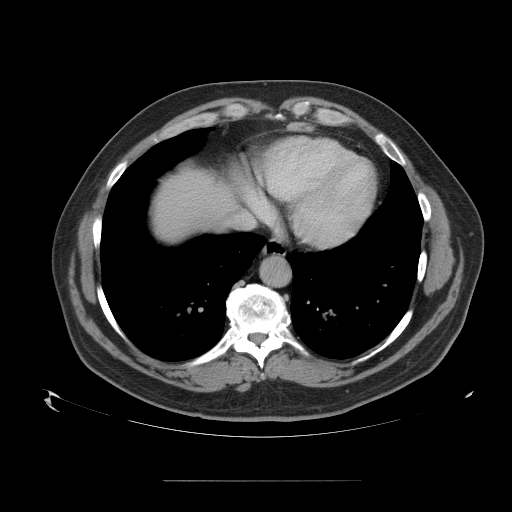

Liver | CT slice
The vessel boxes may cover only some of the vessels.
{"hepatic_vessel": ["rect(225, 211, 253, 227)"]}